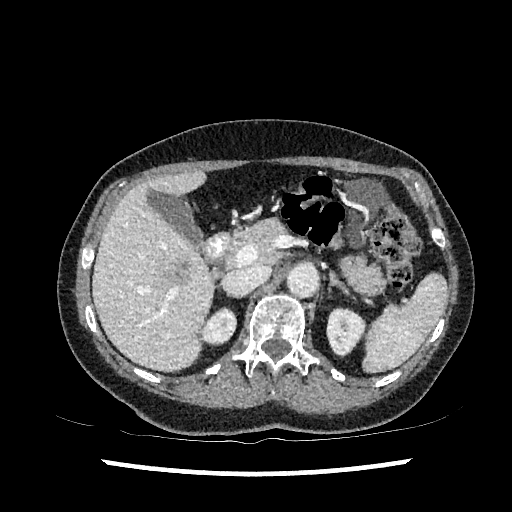
Image size 512x512; Liver; CT scan slice
liver: <bbox>94, 172, 212, 370</bbox> | liver lesion: <bbox>167, 260, 192, 284</bbox> | kidney: <bbox>327, 309, 363, 354</bbox>, <bbox>203, 310, 234, 341</bbox>